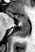
Hippocampus. MR image. 35x52 px. <segmentation>
  <anterior_hippocampus>x1=7, y1=12, x2=27, y2=20</anterior_hippocampus>
  <posterior_hippocampus>x1=15, y1=20, x2=29, y2=37</posterior_hippocampus>
</segmentation>